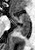

Medial temporal lobe | MRI slice | Image size 35x50

The anterior hippocampus is at (10,13,29,23). The posterior hippocampus is bounded by (18,24,29,36).